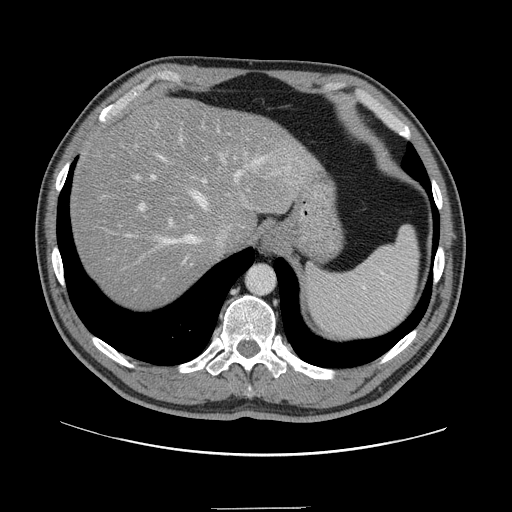
Computed tomography.

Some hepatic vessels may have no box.
Liver tumor = <box>258,195,272,206</box>.
Hepatic vessel = <box>179,138,182,141</box>, <box>235,172,242,181</box>, <box>128,235,131,236</box>, <box>151,176,155,178</box>, <box>206,158,207,159</box>, <box>202,179,206,182</box>, <box>136,176,139,178</box>, <box>192,192,206,207</box>, <box>158,235,198,245</box>, <box>159,156,165,161</box>, <box>169,219,172,226</box>, <box>221,155,224,161</box>, <box>254,159,263,165</box>, <box>140,204,144,210</box>.